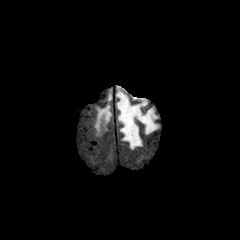
FLAIR MRI.
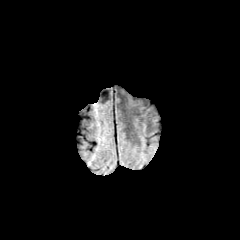
T1-weighted MR.
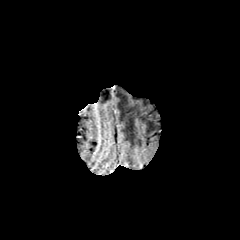
Post-contrast T1-weighted MR.
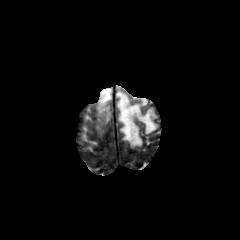
T2-weighted MRI.
Brain | 240x240 px
The edema is at 116 86 158 149.